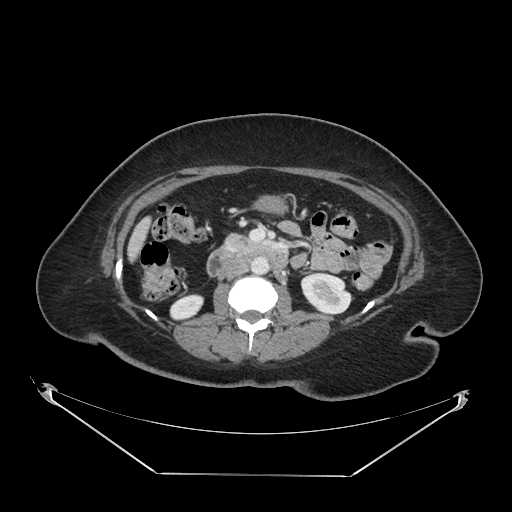
CT, Abdomen
Segmented structures:
- pancreas: x1=238 y1=237 x2=259 y2=253